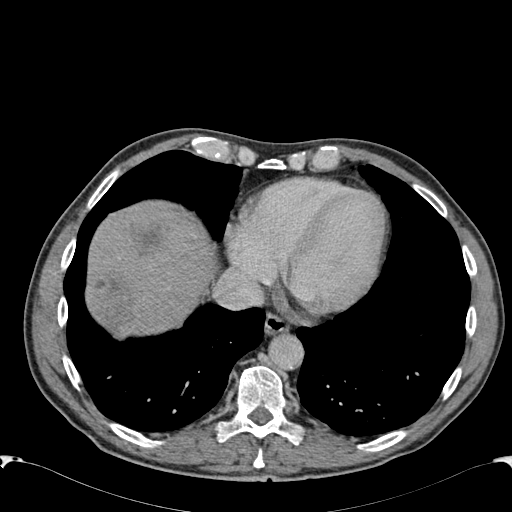

CT image | Image size 512x512

The liver is located at 86:201:213:334. 2 hepatic lesion regions are bounded by 131:226:163:255, 96:278:132:323.